Liver; 512x512; CT scan slice; Image width 419 mm

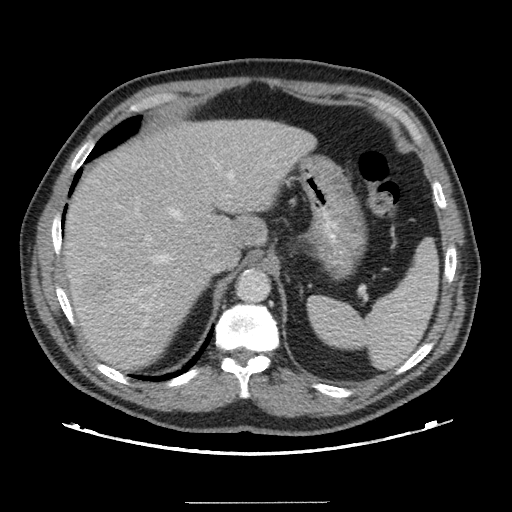

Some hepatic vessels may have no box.
10 hepatic vessel regions are located at 157:256:170:260, 136:202:138:203, 147:298:155:302, 146:234:150:239, 136:287:150:294, 156:284:158:286, 228:172:233:176, 149:257:151:259, 135:208:140:217, 168:209:183:220. The liver tumor is bounded by 79:271:115:304.